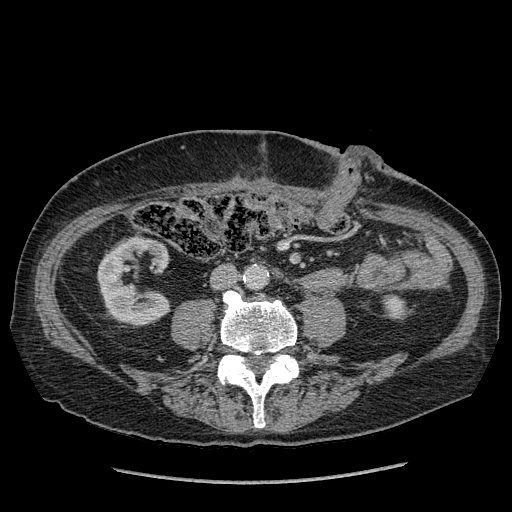
Computed tomography
Kidney: bounding box region(384, 295, 404, 318); region(98, 238, 168, 324).